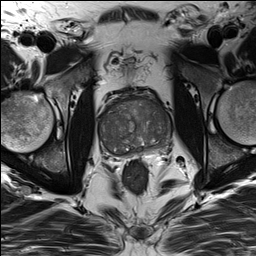
T2-weighted MR.
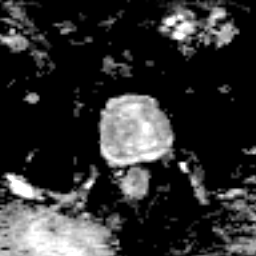
ADC MR image of the same slice.
Prostate peripheral zone at (102,139,168,158).
Prostate transition zone at (101,99,169,153).